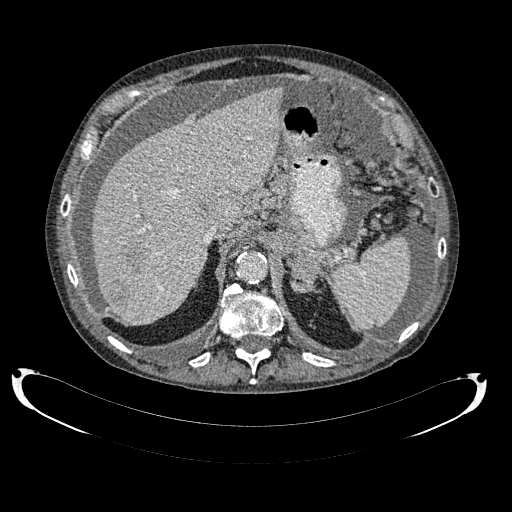

CT image.
The liver is at 91 87 283 324. 3 focal liver lesion regions are bounded by 191 196 211 220, 123 242 141 268, 110 282 128 304.